CT scan slice, Liver, Image size 512x512

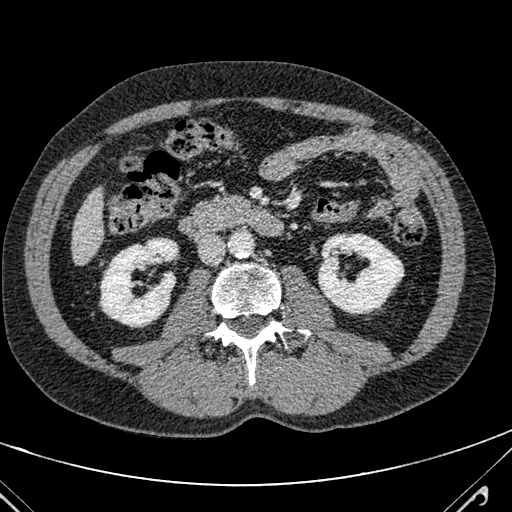

The liver is located at (left=73, top=188, right=103, bottom=262).